CT slice | Image size 512x512
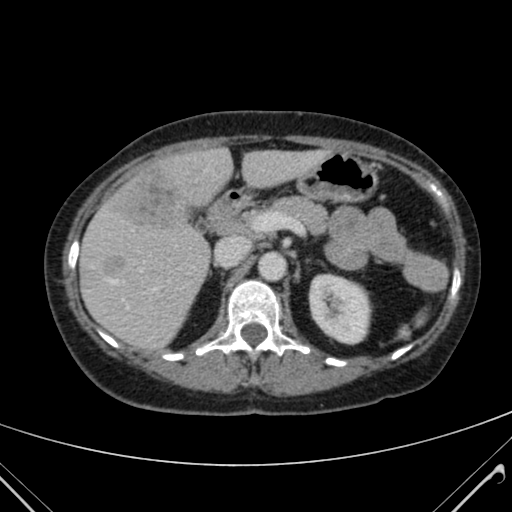
2 liver regions appear at (79,148,231,348), (243,150,327,185). 2 focal liver lesion regions are bounded by (112,166,187,228), (102,253,125,276). The kidney is bounded by (310,276,367,341).